CT image; Liver

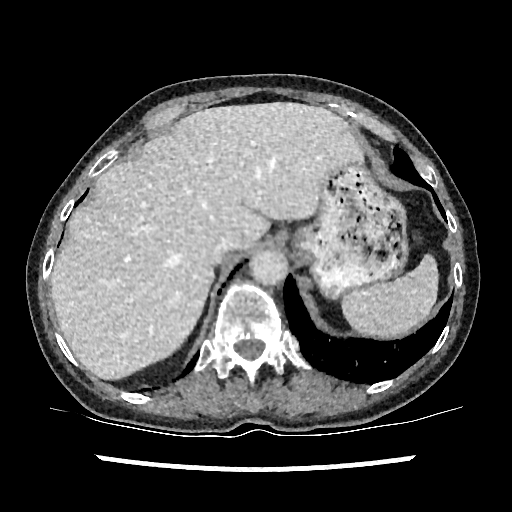 Liver = 52, 103, 363, 377.